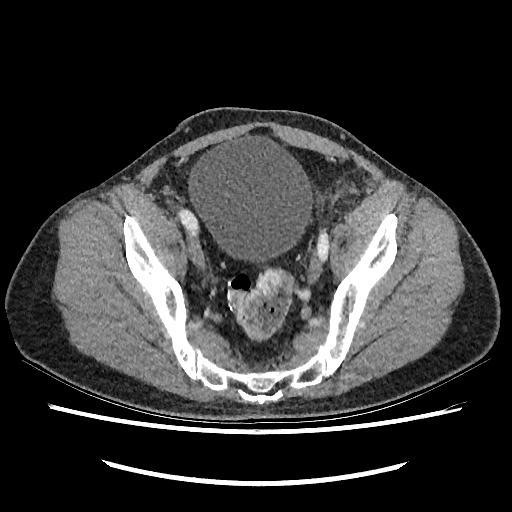 512x512. CT image.
The urinary bladder appears at x1=187, y1=131, x2=313, y2=262.